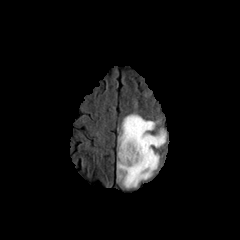
FLAIR MR.
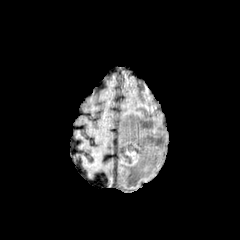
T1-weighted MR of the same slice.
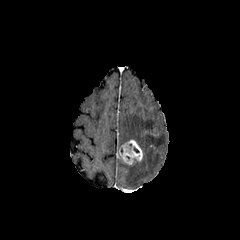
Post-contrast T1-weighted MR image.
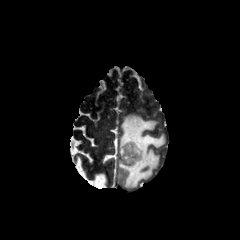
T2-weighted MRI.
Annotated regions:
* enhancing tumor: (118,140,143,165)
* edema: (117,113,165,189)